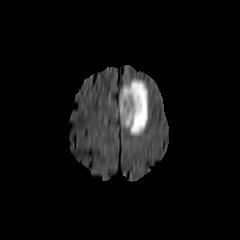
FLAIR magnetic resonance.
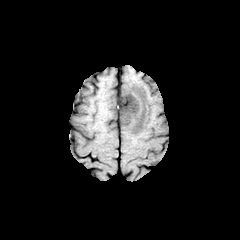
T1-weighted MRI.
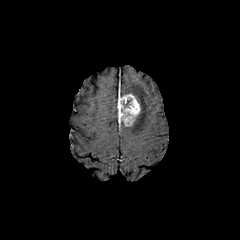
Post-contrast T1-weighted MRI.
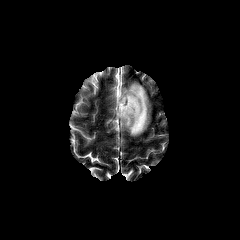
T2-weighted magnetic resonance.
Head
Enhancing tumor at 118, 89, 140, 126.
Edema at 121, 79, 149, 136.